Slice 69 of 155
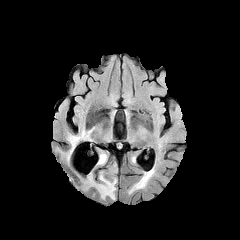
FLAIR MRI.
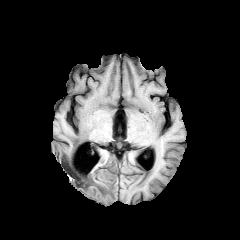
Same slice, T1-weighted MRI.
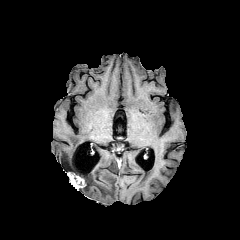
Post-contrast T1-weighted MRI.
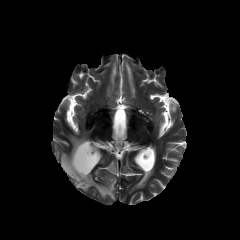
T2-weighted magnetic resonance.
edema: l=61, t=130, r=88, b=165; l=98, t=150, r=106, b=164; l=136, t=170, r=152, b=183; l=84, t=163, r=117, b=198